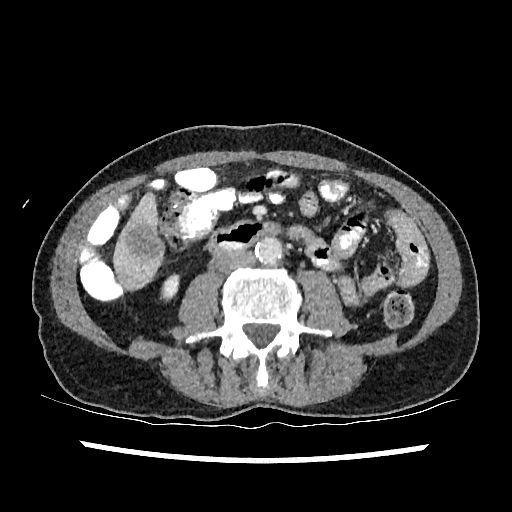
CT scan slice | 512x512

Liver at x1=115, y1=193, x2=161, y2=289.
Kidney at x1=165, y1=276, x2=177, y2=296.
Hepatic lesion at x1=126, y1=224, x2=162, y2=258.